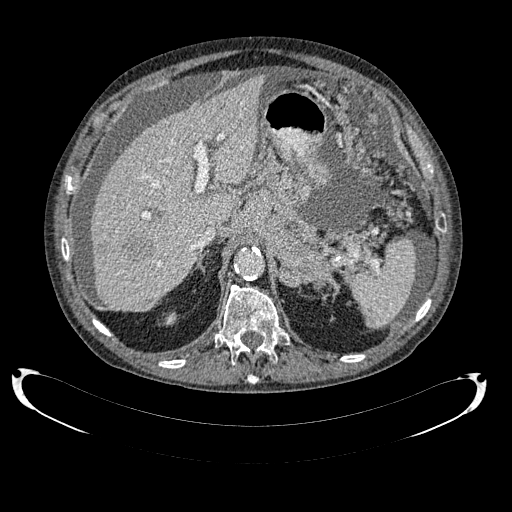

CT image
Liver lesion — 124,234,154,260.
Kidney — 167,313,175,323.
Liver — 91,75,265,311.